FLAIR magnetic resonance.
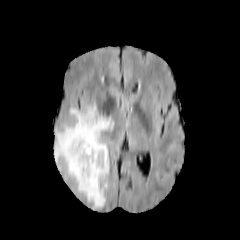
T1-weighted magnetic resonance.
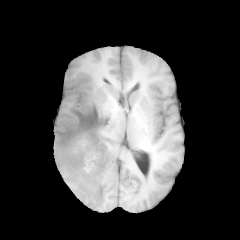
Post-contrast T1-weighted MR.
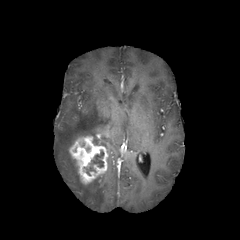
T2-weighted MR.
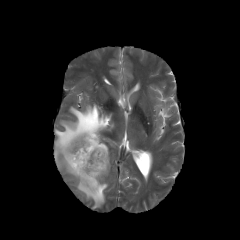
240x240 px
Edema — (x1=53, y1=102, x2=113, y2=208).
Non-enhancing tumor core — (x1=83, y1=149, x2=104, y2=175).
Enhancing tumor — (x1=69, y1=136, x2=108, y2=184).